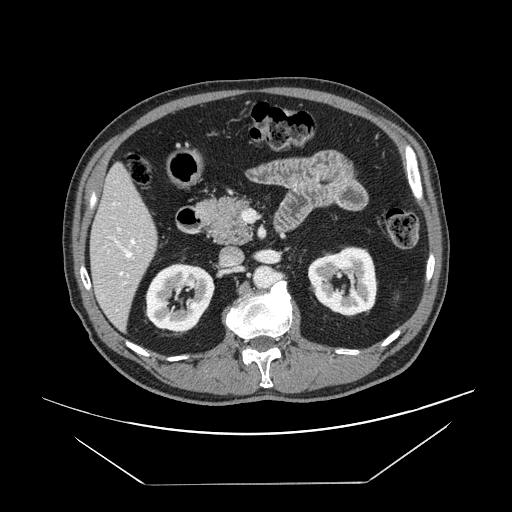

CT slice
The pancreas appears at bbox=[198, 196, 253, 246].